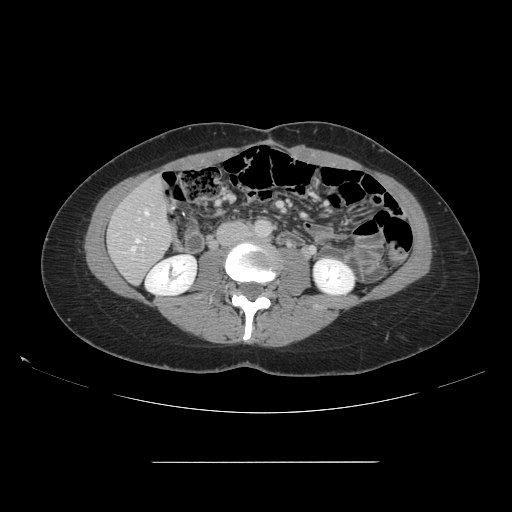
Computed tomography; Abdomen; Image size 512x512

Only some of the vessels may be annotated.
hepatic vessel: 145:210:148:215, 151:223:153:226, 131:247:135:252, 124:252:126:253, 135:237:145:243